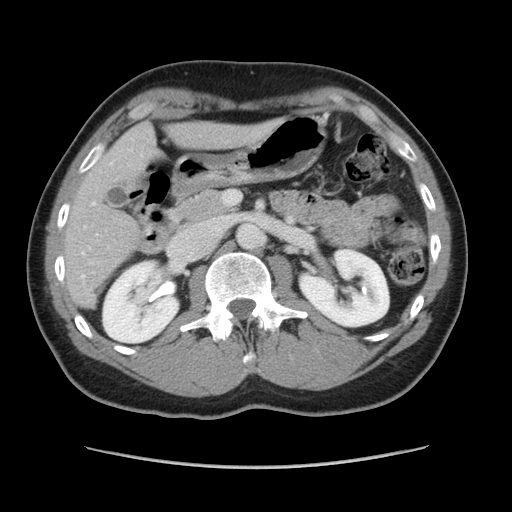

CT image; 512x512 px; Abdomen
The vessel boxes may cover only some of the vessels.
7 hepatic vessel regions are located at left=89, top=247, right=90, bottom=249; left=81, top=275, right=84, bottom=277; left=82, top=252, right=84, bottom=254; left=92, top=201, right=95, bottom=204; left=141, top=154, right=142, bottom=155; left=89, top=261, right=92, bottom=263; left=110, top=162, right=112, bottom=165.